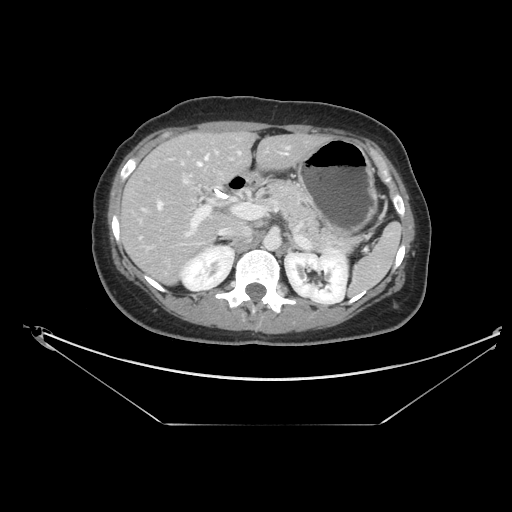

CT image
pancreas:
  - x1=257, y1=182, x2=360, y2=252